Field of view 373x373 mm. Liver. CT. 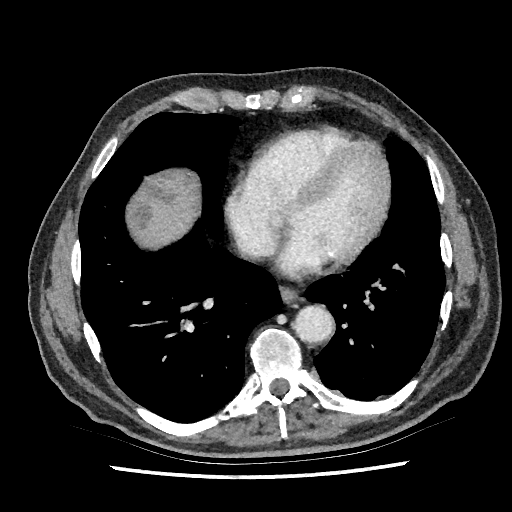

Focal liver lesion = box=[158, 172, 175, 180]; box=[182, 174, 194, 185]; box=[132, 199, 152, 229]; box=[142, 183, 176, 202].
Liver = box=[131, 172, 197, 246].